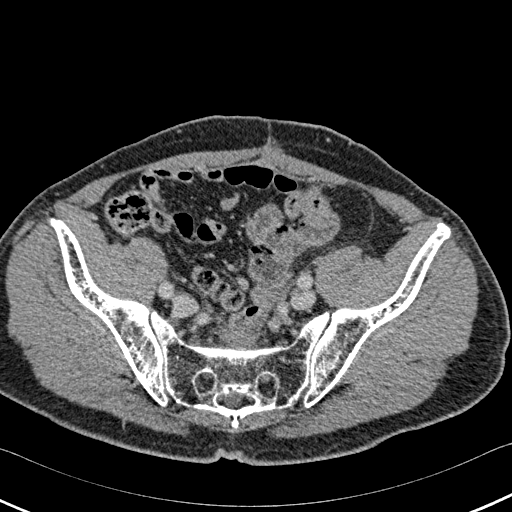

Computed tomography. The bone appears at 51,219,449,427.